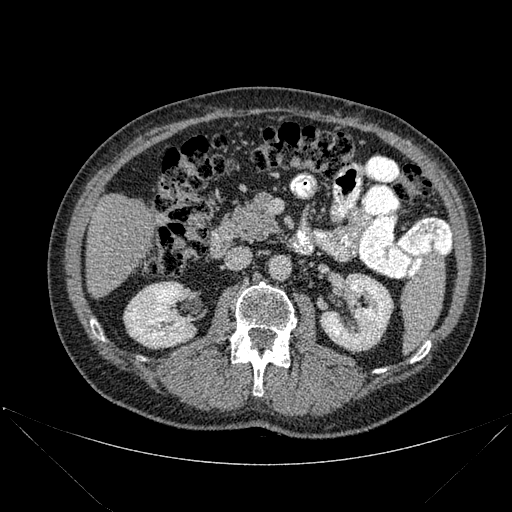 Abdomen; Computed tomography; 512x512 px

bone:
  - 411:341:430:362
  - 230:282:296:395
  - 90:320:103:340
kidney:
  - 124:282:195:348
  - 321:274:392:350
liver:
  - 86:194:152:297